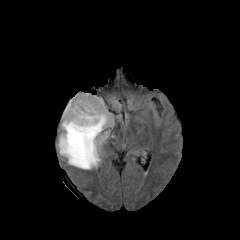
FLAIR MRI.
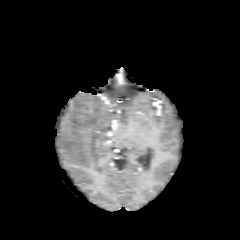
T1-weighted MR image of the same slice.
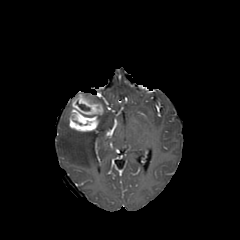
Same slice, post-contrast T1-weighted magnetic resonance.
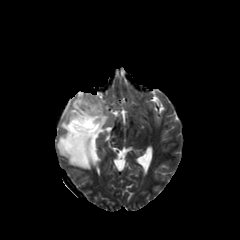
T2-weighted MR image of the same slice.
Head
Non-enhancing tumor core — box(76, 102, 89, 110).
Edema — box(58, 97, 113, 169).
Enhancing tumor — box(66, 93, 103, 131).